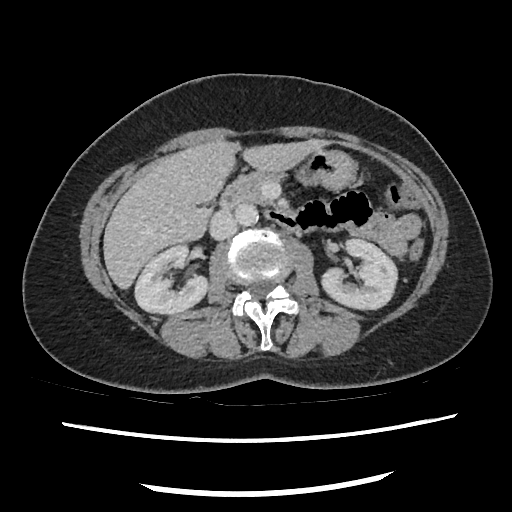

CT scan slice | Image size 512x512
The pancreas lies within region(221, 170, 280, 207).